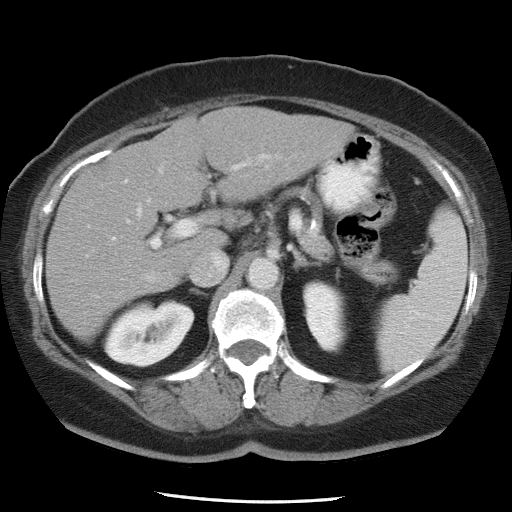 CT image

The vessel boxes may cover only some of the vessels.
hepatic vessel: x1=173, y1=218, x2=194, y2=236; x1=138, y1=208, x2=140, y2=212; x1=151, y1=236, x2=160, y2=246; x1=235, y1=164, x2=241, y2=166; x1=167, y1=215, x2=172, y2=220